FLAIR MR image.
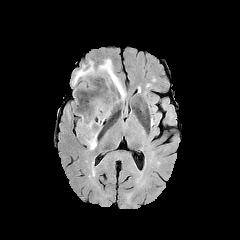
T1-weighted MR image.
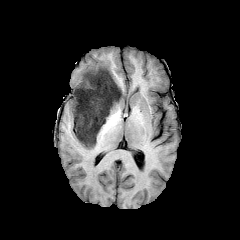
Post-contrast T1-weighted MRI.
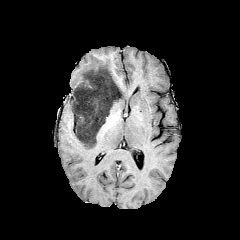
T2-weighted MR image.
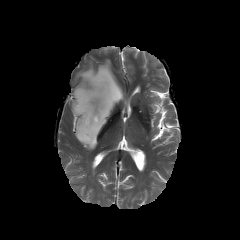
Head
- edema: region(92, 80, 103, 96); region(72, 59, 112, 86)
- non-enhancing tumor core: region(72, 67, 123, 147)